CT image; Field of view 700 mm wide, 2.50 mm slice spacing; 512x512; Abdomen
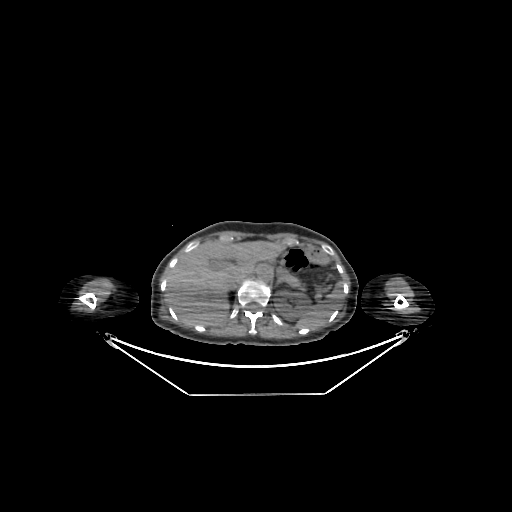
Segmented structures:
• liver: 164,240,281,326
• kidney: 274,289,312,320